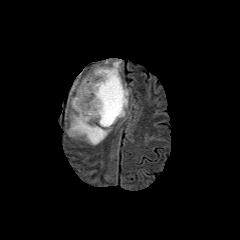
FLAIR MR.
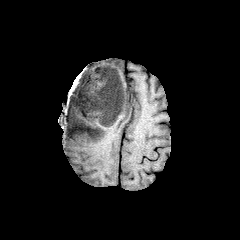
T1-weighted magnetic resonance.
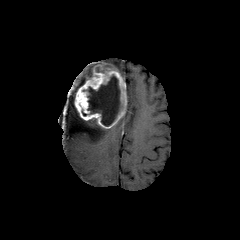
Post-contrast T1-weighted magnetic resonance of the same slice.
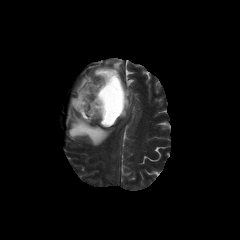
T2-weighted MRI.
Brain.
Findings:
* enhancing tumor: rect(74, 62, 127, 128)
* non-enhancing tumor core: rect(88, 76, 121, 126)
* edema: rect(65, 97, 112, 145); rect(120, 82, 133, 118); rect(72, 78, 84, 91); rect(103, 58, 122, 73)